Slice 99 of 155 | 240x240 px | Image width 240 mm
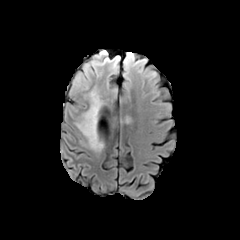
FLAIR MR image.
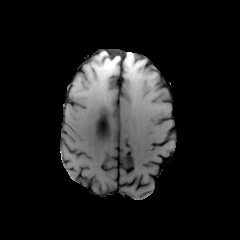
Same slice, T1-weighted MRI.
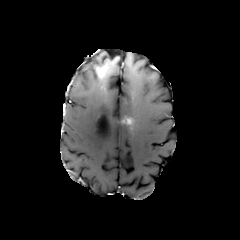
Post-contrast T1-weighted magnetic resonance of the same slice.
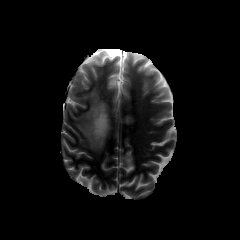
T2-weighted magnetic resonance of the same slice.
Findings:
• enhancing tumor: {"x1": 105, "y1": 58, "x2": 117, "y2": 72}
• non-enhancing tumor core: {"x1": 92, "y1": 53, "x2": 109, "y2": 76}
• edema: {"x1": 76, "y1": 88, "x2": 103, "y2": 151}, {"x1": 76, "y1": 64, "x2": 95, "y2": 90}, {"x1": 123, "y1": 57, "x2": 136, "y2": 77}